CT slice, Lower abdomen
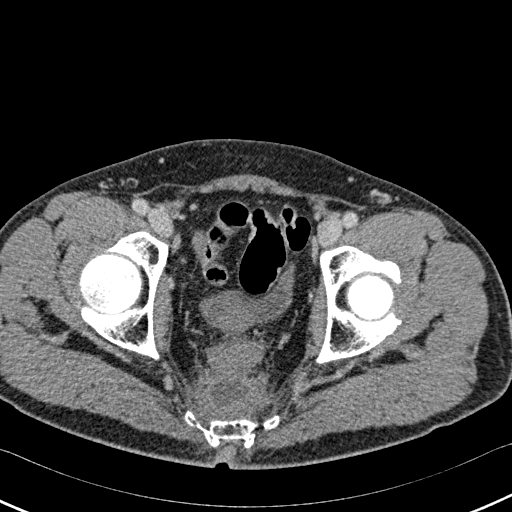

bone:
  - l=317, t=246, r=402, b=362
  - l=184, t=411, r=258, b=447
  - l=78, t=232, r=167, b=358
  - l=262, t=416, r=279, b=429
urinary_bladder:
  - l=203, t=264, r=293, b=331